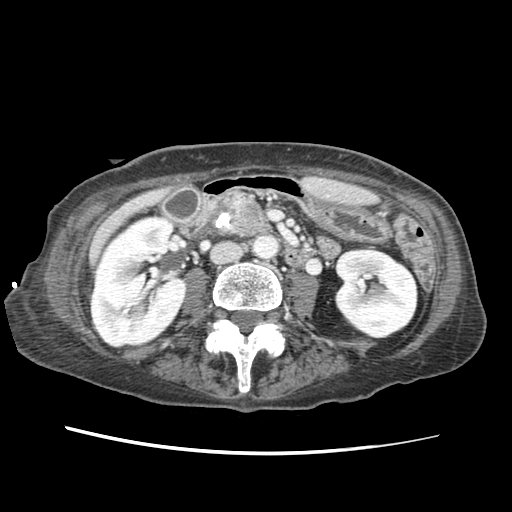

CT scan slice, Abdomen
The pancreatic tumor appears at [x1=236, y1=202, x2=261, y2=233]. The pancreas lies within [x1=231, y1=198, x2=266, y2=236].